FLAIR MR image.
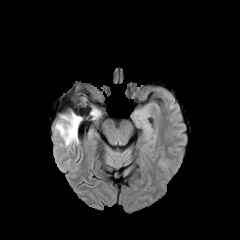
T1-weighted MRI.
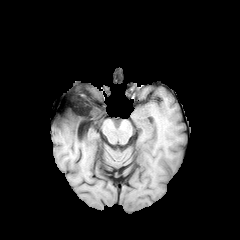
Post-contrast T1-weighted magnetic resonance.
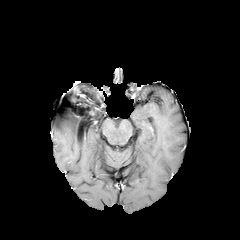
T2-weighted MRI.
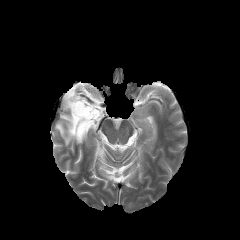
{"edema": ["bbox(53, 120, 81, 149)", "bbox(85, 102, 100, 119)"], "non-enhancing_tumor_core": ["bbox(58, 109, 83, 129)", "bbox(73, 90, 89, 104)"]}